FLAIR MR.
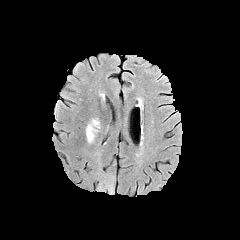
T1-weighted MR.
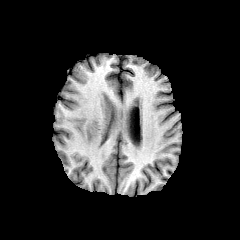
Post-contrast T1-weighted MR image.
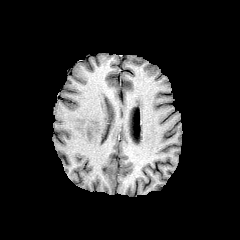
T2-weighted magnetic resonance.
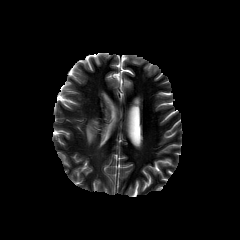
Image size 240x240
The edema is at {"x1": 86, "y1": 118, "x2": 100, "y2": 143}.